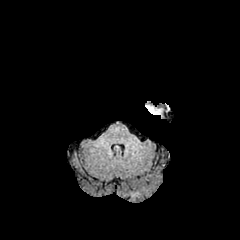
FLAIR MR image.
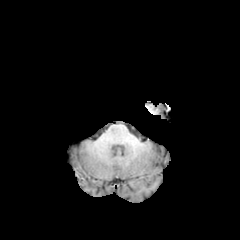
T1-weighted MR.
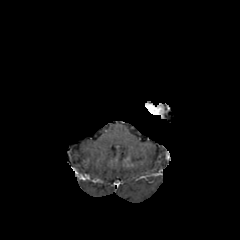
Post-contrast T1-weighted MRI.
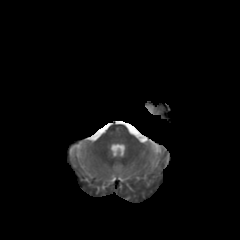
T2-weighted MR image.
Brain
enhancing tumor: {"x1": 146, "y1": 105, "x2": 163, "y2": 117}